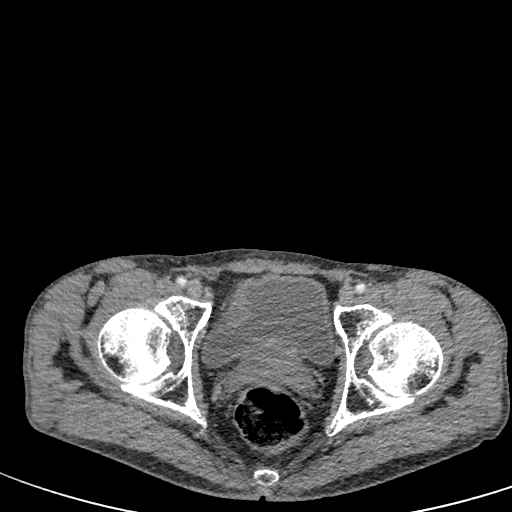

CT slice | Pelvis
<segmentation>
  <urinary_bladder>box(202, 273, 335, 366)</urinary_bladder>
</segmentation>